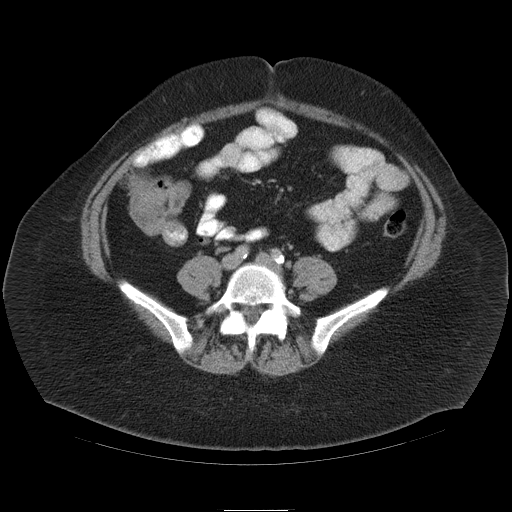
CT image; 512x512 px
Findings:
• colon tumor: box=[145, 187, 164, 204]